CT scan slice; Abdomen; Slice index 475; Field of view 439x439 mm 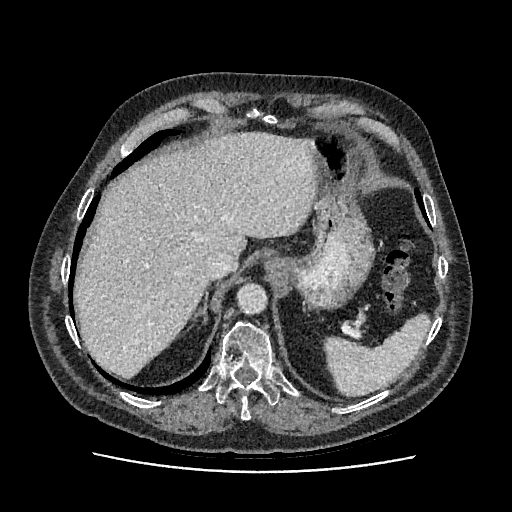 The liver lies within l=76, t=133, r=315, b=378.